Computed tomography; Image width 480 mm; Liver; Slice index 25 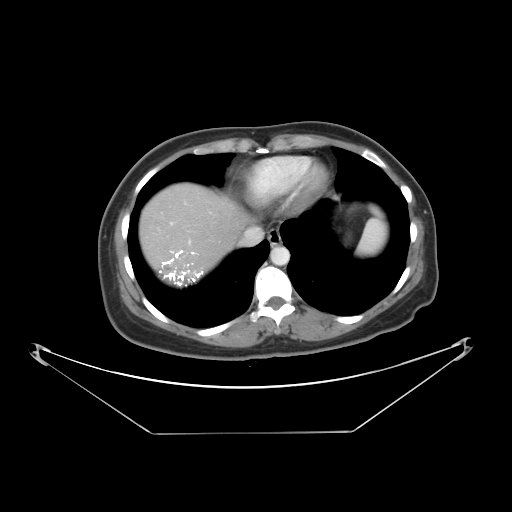 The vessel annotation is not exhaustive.
liver_tumor:
  - box=[158, 249, 202, 285]